Slice index 67. Image size 512x512. CT image.

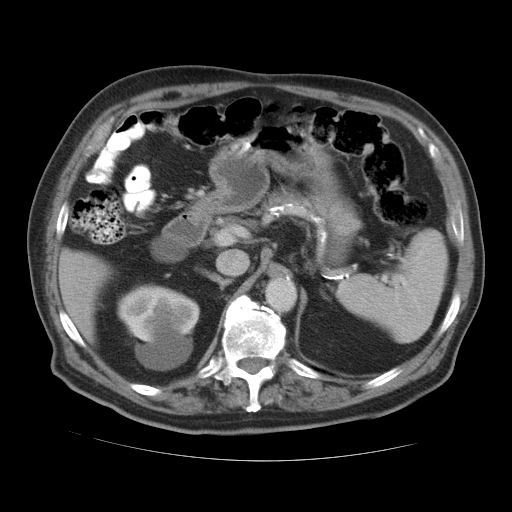
The spleen lies within x1=339, y1=231, x2=447, y2=341.